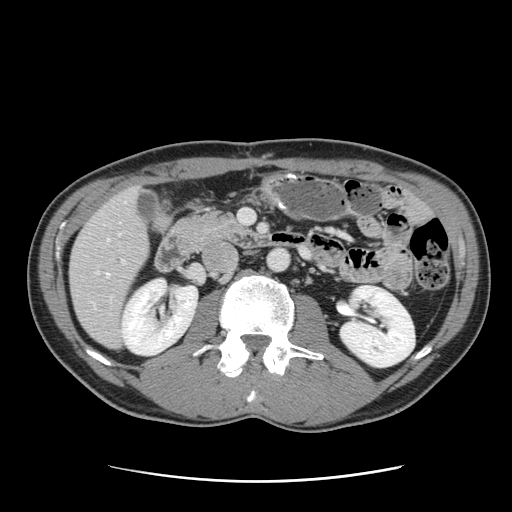
CT image. Liver. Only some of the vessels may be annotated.
5 hepatic vessel regions appear at left=90, top=301, right=95, bottom=308; left=110, top=295, right=112, bottom=299; left=96, top=271, right=97, bottom=273; left=121, top=259, right=124, bottom=262; left=106, top=273, right=108, bottom=276.